Computed tomography, 512x512 px, Abdomen

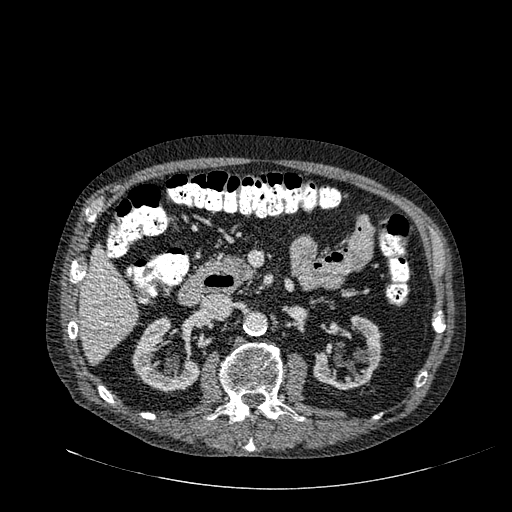

• kidney: {"x1": 329, "y1": 322, "x2": 351, "y2": 338}, {"x1": 313, "y1": 315, "x2": 381, "y2": 389}, {"x1": 132, "y1": 317, "x2": 200, "y2": 392}
• liver: {"x1": 81, "y1": 246, "x2": 137, "y2": 364}